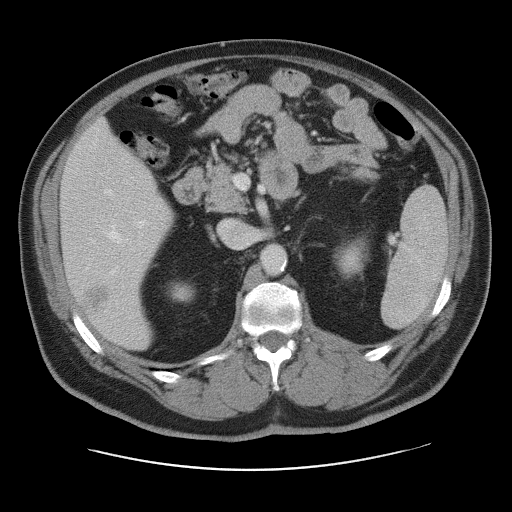
CT; Liver
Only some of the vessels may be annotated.
hepatic_vessel:
  - [105, 225, 122, 242]
  - [224, 223, 227, 225]
  - [234, 176, 247, 188]
  - [134, 220, 148, 227]
  - [260, 186, 263, 191]
  - [104, 189, 112, 195]
  - [110, 270, 114, 272]
liver_tumor:
  - [76, 281, 115, 315]